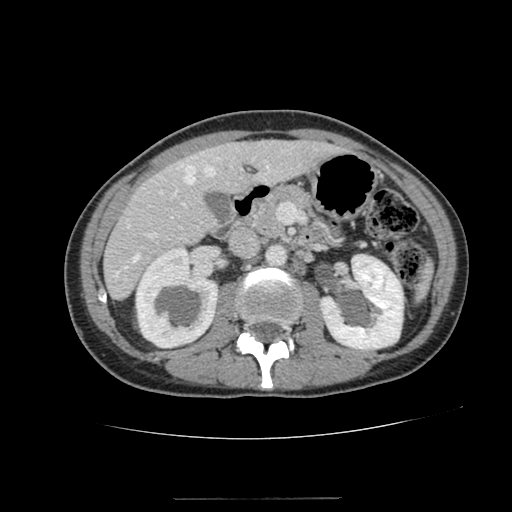
CT | 512x512 px

2 kidney regions are bounded by 136 248 217 347, 321 255 403 349. The liver is located at 104 139 345 297.